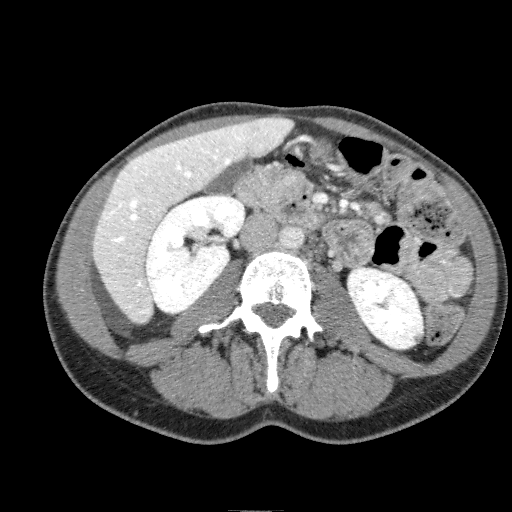 CT scan slice; Abdomen

Kidney: bounding box x1=146, y1=196, x2=243, y2=312; x1=348, y1=268, x2=422, y2=348.
Liver: bounding box x1=93, y1=117, x2=293, y2=323.